36x49 px | Slice 18/36 | MR image 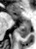
The posterior hippocampus is at 17, 21, 30, 37. 2 anterior hippocampus regions are bounded by 10, 13, 17, 18; 23, 18, 26, 20.